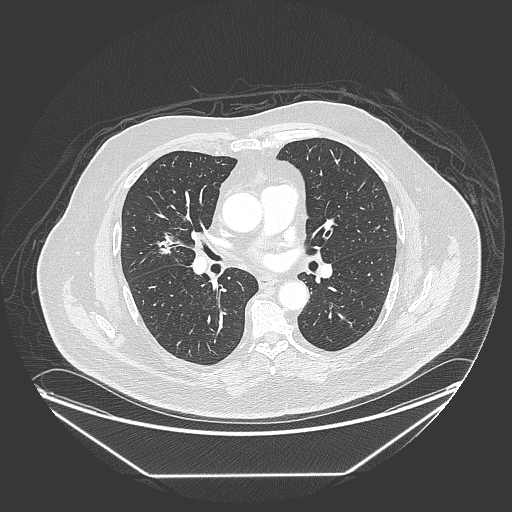 Lung. CT image.
Lung tumor: bounding box [155, 240, 171, 255].